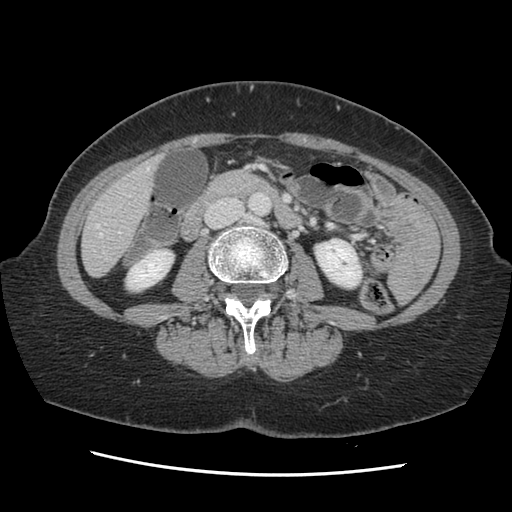 CT scan slice
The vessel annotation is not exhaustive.
3 hepatic vessel regions appear at <bbox>99, 233, 101, 236</bbox>, <bbox>146, 163, 149, 170</bbox>, <bbox>97, 224, 99, 227</bbox>.